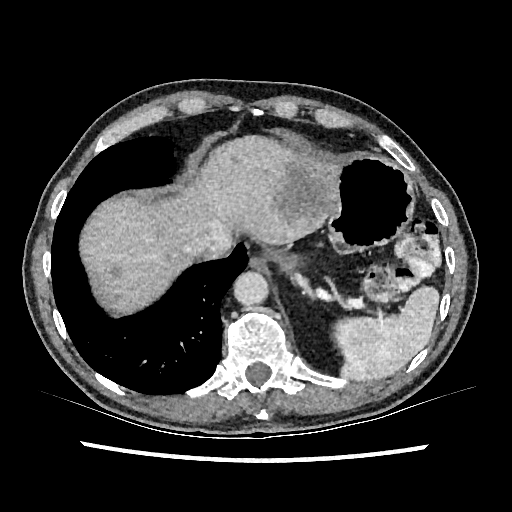
512x512 px | CT scan slice
{"liver": ["(x1=85, y1=137, x2=339, y2=308)"], "liver_lesion": ["(x1=272, y1=166, x2=335, y2=225)", "(x1=109, y1=264, x2=122, y2=279)", "(x1=230, y1=155, x2=240, y2=164)", "(x1=194, y1=175, x2=202, y2=185)"]}